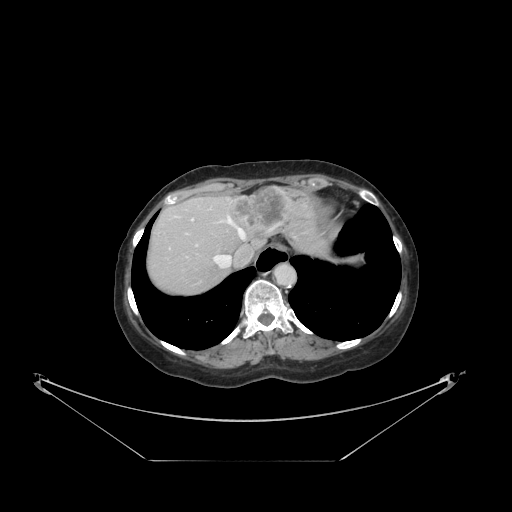 CT image; 512x512
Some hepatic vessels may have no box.
Segmented structures:
• hepatic vessel: {"x1": 187, "y1": 256, "x2": 188, "y2": 257}, {"x1": 219, "y1": 215, "x2": 245, "y2": 239}, {"x1": 243, "y1": 261, "x2": 245, "y2": 262}, {"x1": 213, "y1": 248, "x2": 244, "y2": 267}
• liver tumor: {"x1": 229, "y1": 188, "x2": 289, "y2": 234}